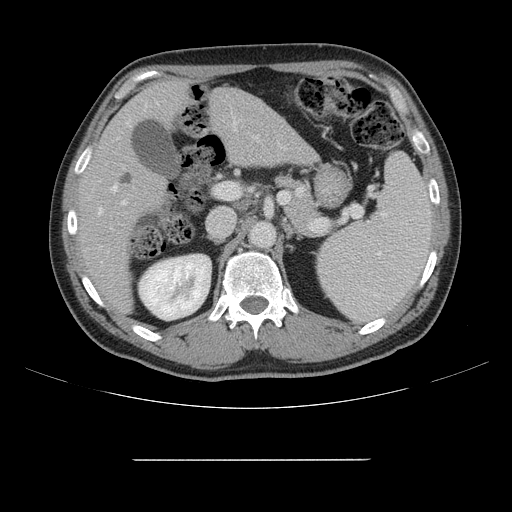 Abdomen. CT. Image size 512x512.

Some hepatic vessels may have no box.
hepatic vessel: left=233, top=117, right=239, bottom=129; left=255, top=135, right=258, bottom=137; left=110, top=184, right=117, bottom=191; left=98, top=207, right=102, bottom=215; left=121, top=200, right=125, bottom=204